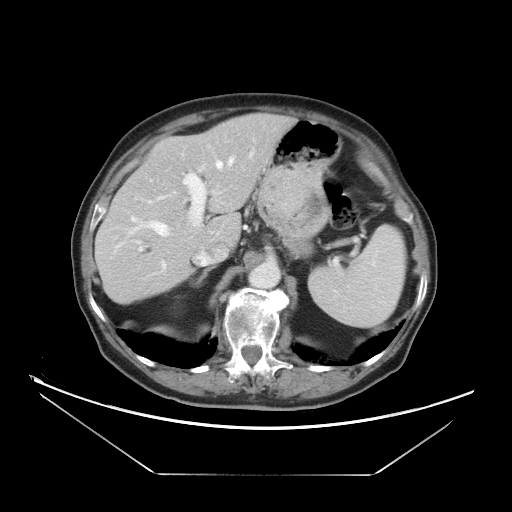 CT scan slice. Abdomen.
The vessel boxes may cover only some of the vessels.
hepatic_vessel:
  - 183, 177, 193, 194
  - 130, 216, 167, 235
  - 161, 261, 165, 268
  - 216, 155, 234, 171
  - 136, 240, 142, 249